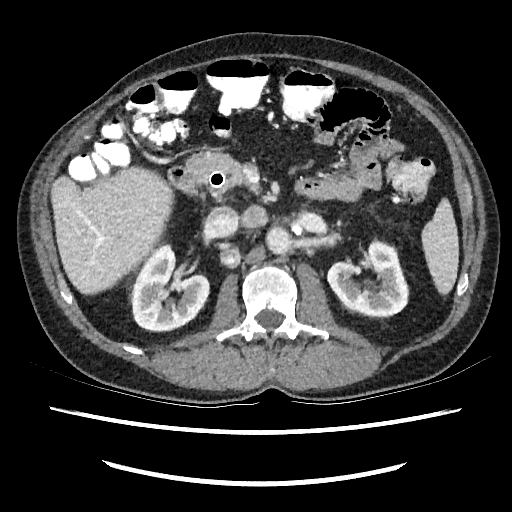 CT image.

Liver: bounding box region(52, 168, 171, 292).
Kidney: bounding box region(133, 246, 208, 330); region(328, 243, 407, 315).